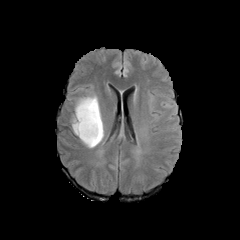
FLAIR MR image.
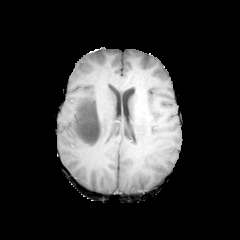
Same slice, T1-weighted MR image.
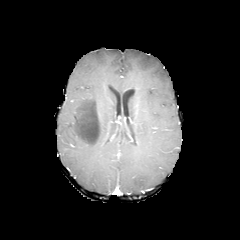
Post-contrast T1-weighted magnetic resonance.
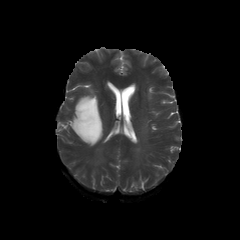
T2-weighted MR.
Head
{"edema": ["left=69, top=89, right=106, bottom=149"], "non-enhancing_tumor_core": ["left=74, top=99, right=100, bottom=141"]}